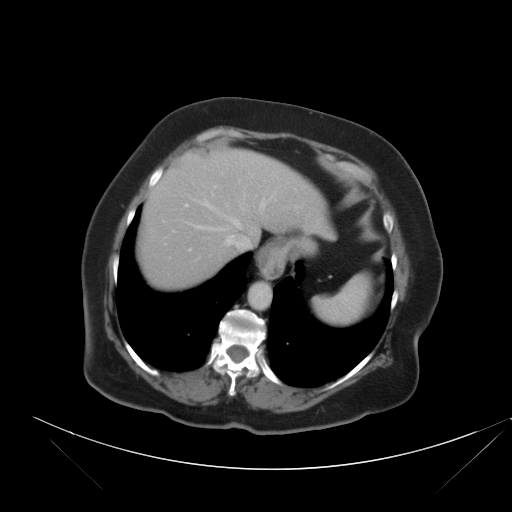

512x512 px | CT scan slice | Liver
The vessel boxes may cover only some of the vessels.
10 hepatic vessel regions are bounded by rect(294, 205, 299, 207); rect(212, 185, 216, 195); rect(193, 198, 218, 212); rect(260, 195, 276, 212); rect(189, 248, 191, 250); rect(186, 222, 224, 230); rect(227, 217, 241, 228); rect(185, 203, 188, 206); rect(225, 234, 243, 245); rect(173, 230, 175, 232).